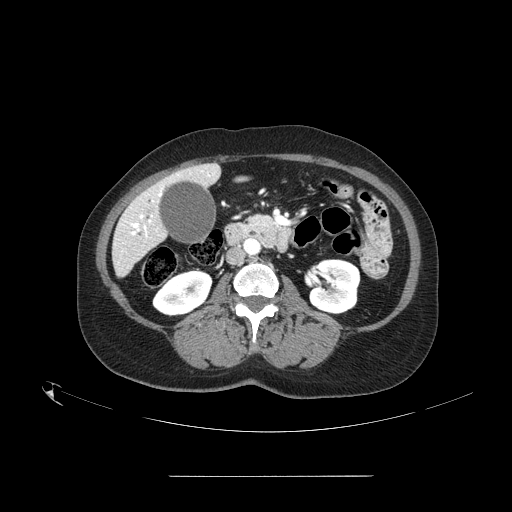

Computed tomography. Segmented structures:
* pancreas: {"x1": 242, "y1": 215, "x2": 278, "y2": 247}